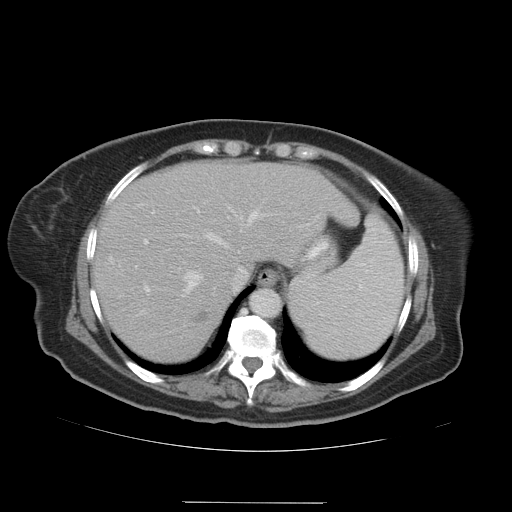 CT | Liver
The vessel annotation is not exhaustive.
Hepatic vessel = (x1=260, y1=257, x2=261, y2=258), (x1=279, y1=259, x2=288, y2=262), (x1=194, y1=207, x2=199, y2=212), (x1=224, y1=244, x2=226, y2=246), (x1=248, y1=212, x2=271, y2=223), (x1=144, y1=240, x2=147, y2=243), (x1=240, y1=225, x2=241, y2=231), (x1=182, y1=272, x2=202, y2=295), (x1=208, y1=233, x2=221, y2=243).